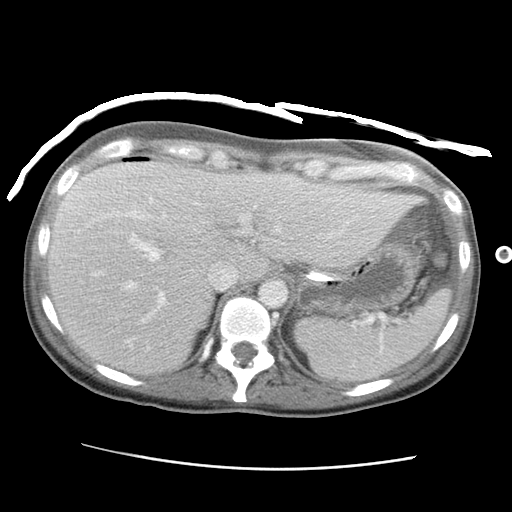

CT slice | Liver
* liver: <box>47,161,426,374</box>